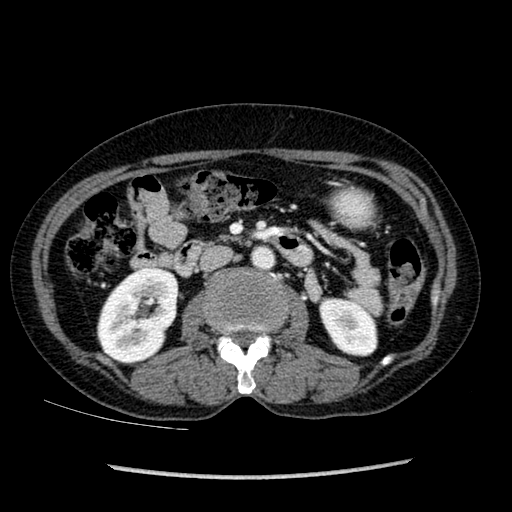 512x512 px, CT image
2 kidney regions are bounded by box=[98, 268, 177, 362]; box=[321, 300, 375, 354].